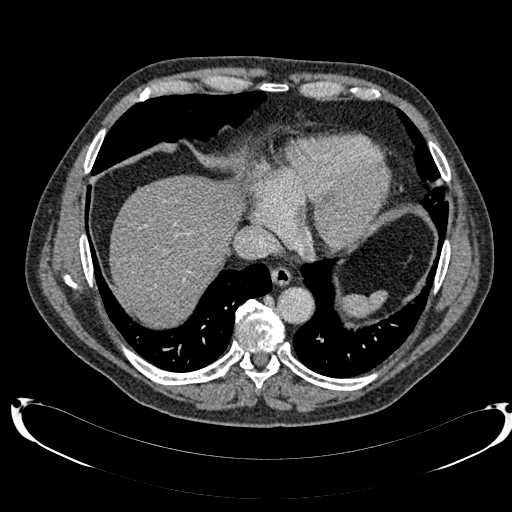 Liver. CT scan slice. The liver lies within l=109, t=175, r=244, b=327.